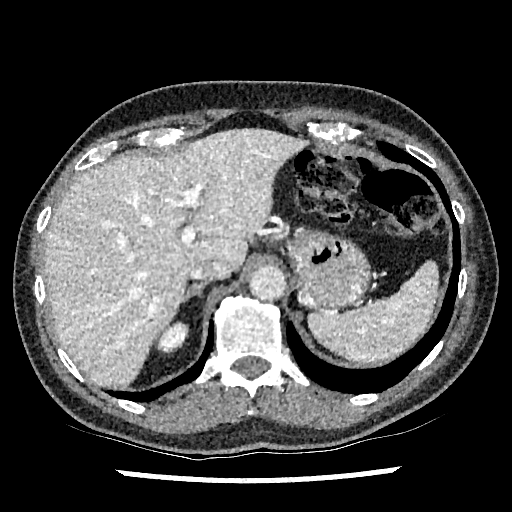
CT slice; 512x512 px

Kidney — box=[161, 325, 184, 349].
Liver — box=[43, 128, 308, 385].